240x240 px. Slice index 84. Head.
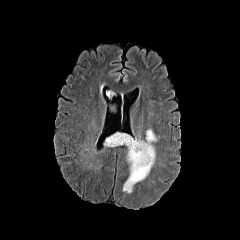
FLAIR MRI.
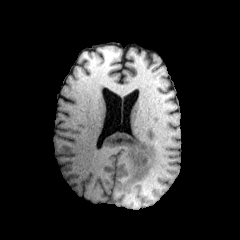
T1-weighted MR image.
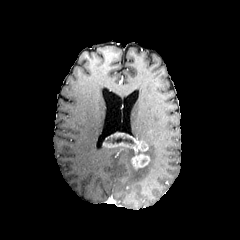
Post-contrast T1-weighted MR image of the same slice.
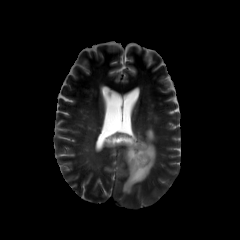
T2-weighted MR of the same slice.
{
  "enhancing_tumor": [
    "bbox=[102, 132, 149, 170]"
  ],
  "edema": [
    "bbox=[123, 129, 155, 193]"
  ],
  "non-enhancing_tumor_core": [
    "bbox=[107, 136, 134, 144]"
  ]
}